FLAIR MR.
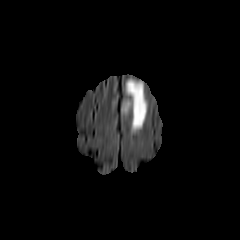
T1-weighted magnetic resonance.
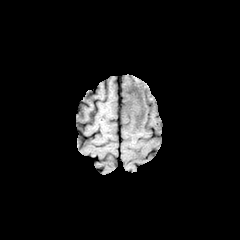
Post-contrast T1-weighted magnetic resonance.
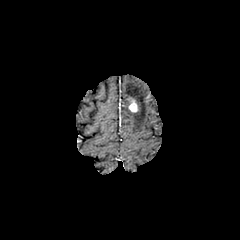
T2-weighted MRI.
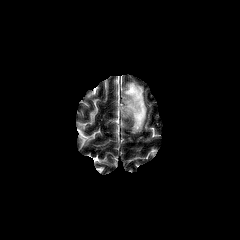
Annotated regions:
• edema: l=121, t=79, r=147, b=133
• enhancing tumor: l=128, t=99, r=137, b=112